Brain | 240x240 px
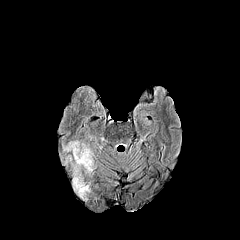
FLAIR MR image.
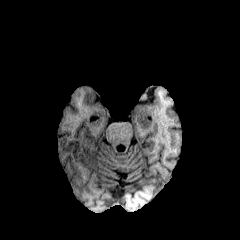
T1-weighted magnetic resonance.
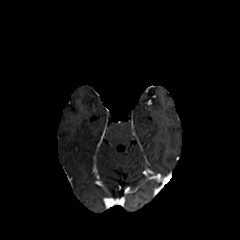
Same slice, post-contrast T1-weighted magnetic resonance.
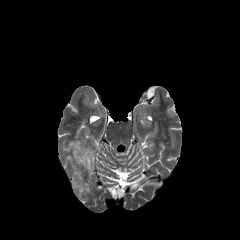
T2-weighted MR.
Segmented structures:
* edema: (64, 140, 94, 194)